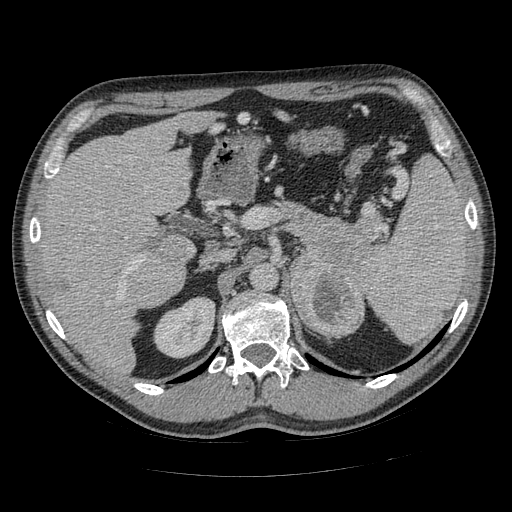
CT; Abdomen
The pancreas lies within region(282, 204, 375, 287). The pancreatic tumor appears at region(291, 255, 364, 337).